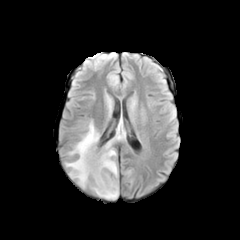
FLAIR MR image.
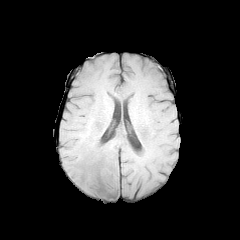
T1-weighted MR image.
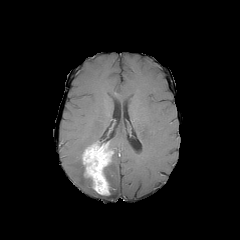
Post-contrast T1-weighted MRI.
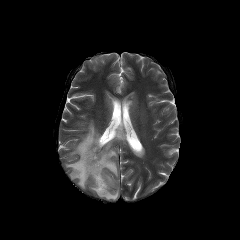
Same slice, T2-weighted MRI.
Head
enhancing_tumor:
  - 82 143 113 195
edema:
  - 65 120 100 187
  - 98 117 125 199